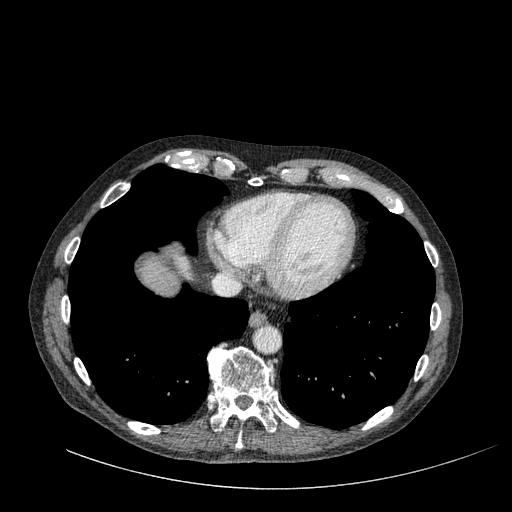
512x512 px | CT

• liver: [x1=140, y1=259, x2=176, y2=296], [x1=171, y1=251, x2=191, y2=279]